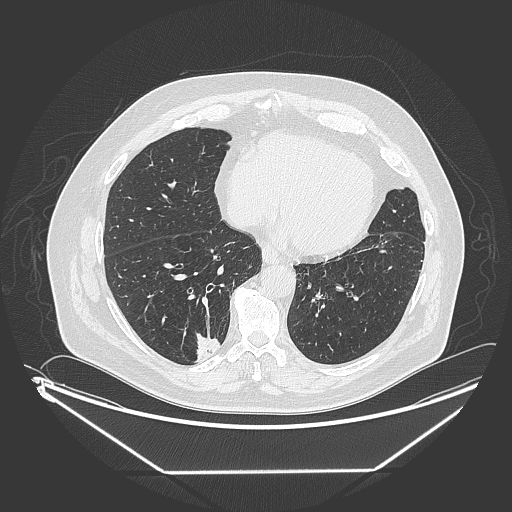 Chest; CT image

{"lung_tumor": ["x1=194, y1=330, x2=221, y2=363"]}